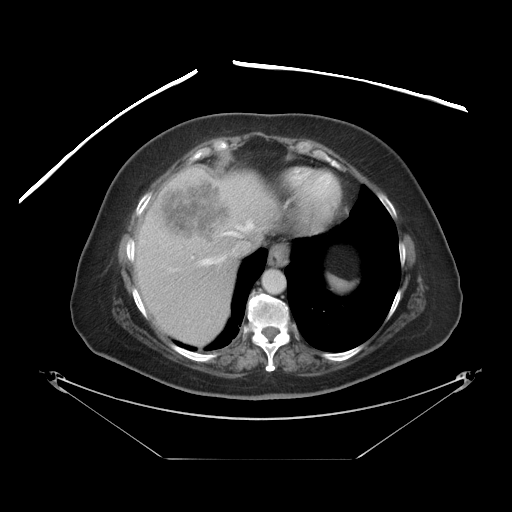

Computed tomography

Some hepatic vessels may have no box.
The liver tumor is bounded by [156,178,233,245]. 4 hepatic vessel regions are located at [230,244,248,255], [200,258,217,264], [221,257,223,258], [223,220,254,237].